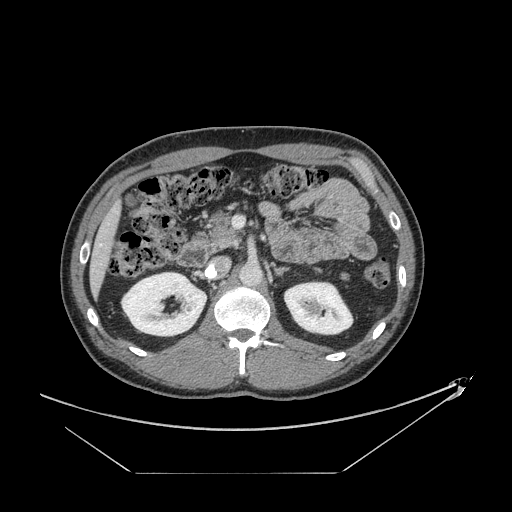 512x512 | CT
pancreas: 193, 213, 238, 253